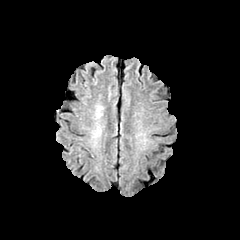
FLAIR MR image.
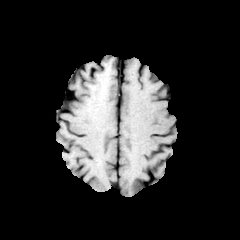
T1-weighted MR.
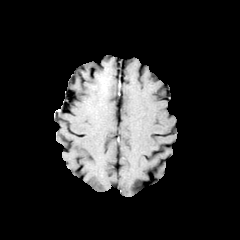
Post-contrast T1-weighted MR.
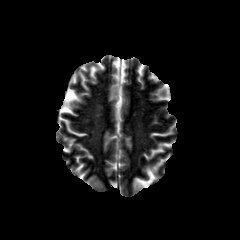
T2-weighted magnetic resonance.
Image size 240x240
edema: 92, 126, 101, 139; 96, 104, 102, 117